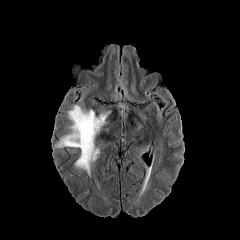
FLAIR MRI.
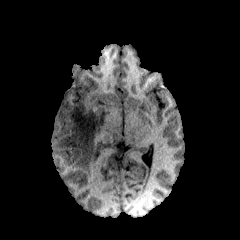
T1-weighted MR image.
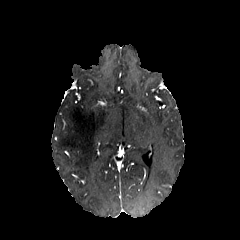
Same slice, post-contrast T1-weighted MR image.
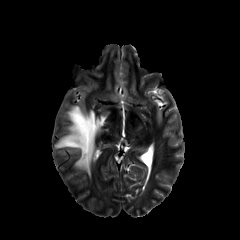
T2-weighted MR.
Image size 240x240.
Edema: bbox(54, 105, 109, 175).